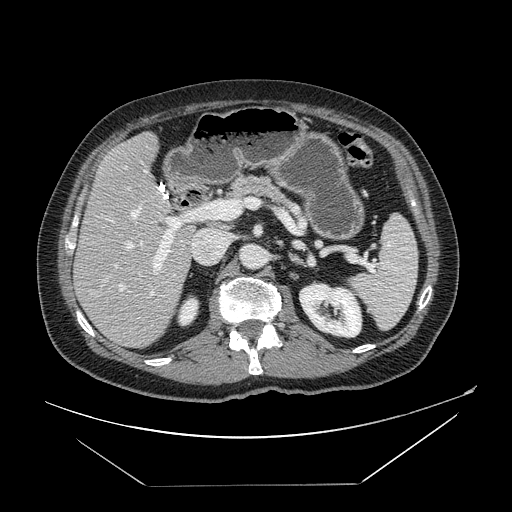

Computed tomography | 512x512 | Abdomen
Pancreas — (left=229, top=176, right=289, bottom=206).